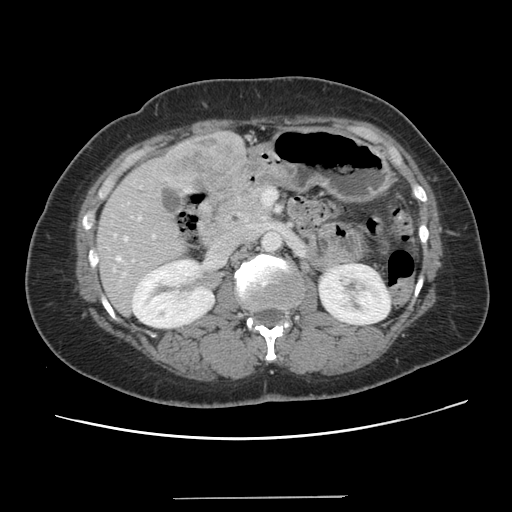 Abdomen | Computed tomography | Image size 512x512

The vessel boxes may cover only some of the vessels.
<segmentation>
  <hepatic_vessel>(left=124, top=237, right=127, bottom=240), (left=117, top=257, right=120, bottom=260), (left=138, top=216, right=141, bottom=219), (left=114, top=234, right=116, bottom=236), (left=132, top=259, right=134, bottom=261), (left=123, top=273, right=125, bottom=275), (left=113, top=268, right=115, bottom=270), (left=152, top=235, right=155, bottom=237)</hepatic_vessel>
  <liver_tumor>(left=166, top=134, right=238, bottom=189)</liver_tumor>
</segmentation>